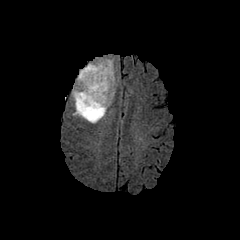
FLAIR MR.
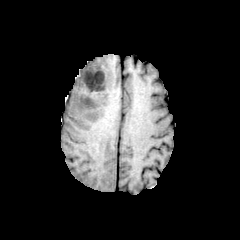
T1-weighted magnetic resonance of the same slice.
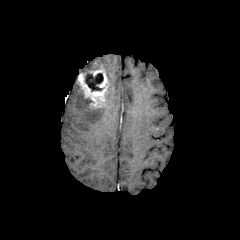
Post-contrast T1-weighted MRI of the same slice.
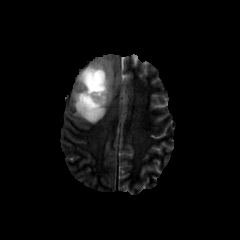
T2-weighted MR image of the same slice.
edema:
  - (71,60,113,123)
non-enhancing_tumor_core:
  - (80,95,91,106)
  - (85,73,103,90)
enhancing_tumor:
  - (77,62,108,108)